240x240 px, Head, Slice index 85
FLAIR MRI.
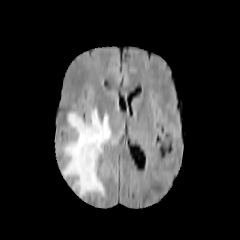
T1-weighted MR image.
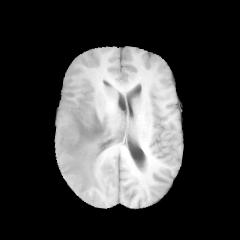
Post-contrast T1-weighted MR.
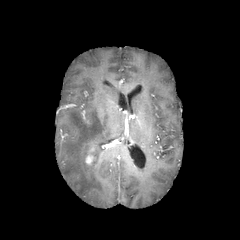
T2-weighted MRI.
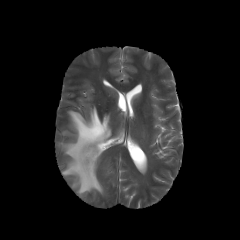
The edema appears at <box>62,109,111,197</box>. The enhancing tumor is bounded by <box>85,150,93,164</box>.